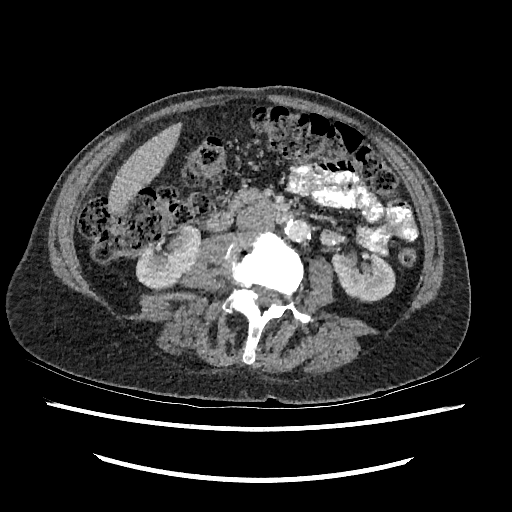 Abdomen; CT slice; 512x512
kidney:
  - 136 243 199 288
  - 333 255 394 300
liver:
  - 110 123 180 211